CT slice; Slice index 16 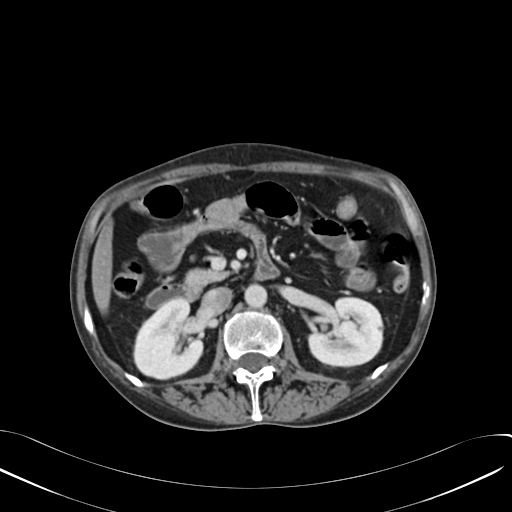

Segmented structures:
• liver: box=[92, 219, 112, 311]
• kidney: box=[135, 299, 202, 378]; box=[309, 298, 381, 365]